Liver; Image size 512x512; CT

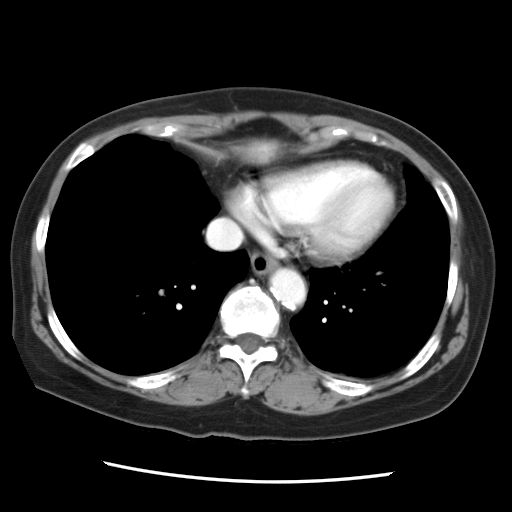 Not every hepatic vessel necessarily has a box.
Hepatic vessel: bounding box bbox=[241, 189, 253, 223]; bbox=[209, 219, 240, 248].